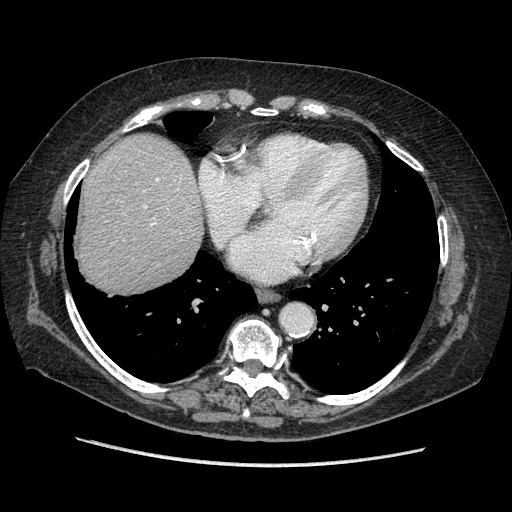
CT image. Image size 512x512. Abdomen. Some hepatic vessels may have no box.
Hepatic vessel: [151,223,153,224], [143,205,145,206].